CT scan slice
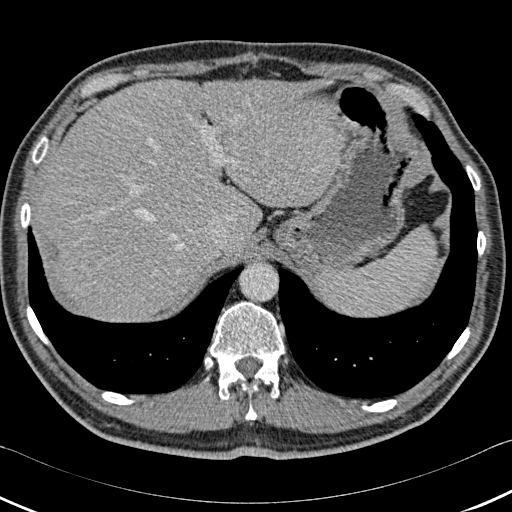
Lung — <box>278,113,477,399</box>, <box>27,226,243,393</box>.
Liver — <box>39,79,344,321</box>.
Bone — <box>447,328,469,358</box>, <box>32,137,47,163</box>, <box>27,306,48,344</box>, <box>205,357,212,368</box>, <box>21,203,30,227</box>, <box>102,392,133,404</box>, <box>477,231,485,255</box>, <box>245,403,256,419</box>, <box>466,165,480,190</box>, <box>210,302,284,399</box>, <box>362,399,396,411</box>.